FLAIR magnetic resonance.
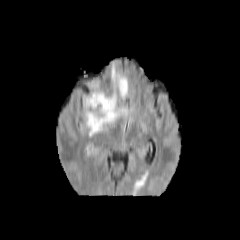
T1-weighted MRI.
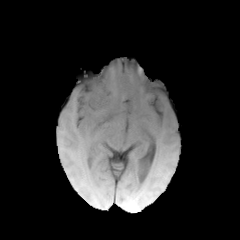
Post-contrast T1-weighted MR image.
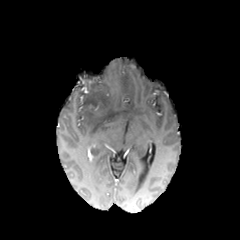
T2-weighted MRI.
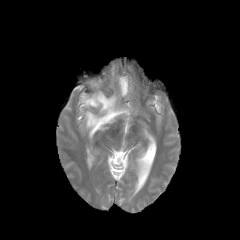
Image size 240x240; Head
The edema is at <bbox>81, 67, 133, 138</bbox>. The non-enhancing tumor core is at <bbox>78, 74, 115, 111</bbox>.